FLAIR MR image.
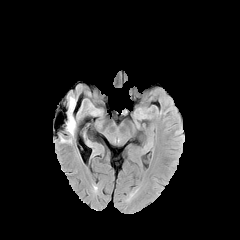
T1-weighted magnetic resonance.
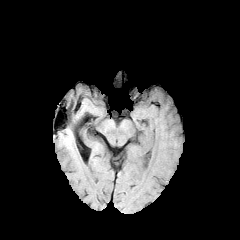
Post-contrast T1-weighted MR image.
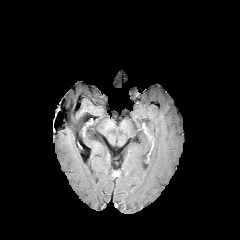
T2-weighted MR.
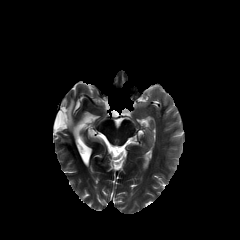
Edema: <bbox>66, 97, 77, 137</bbox>.